Abdomen. Computed tomography.
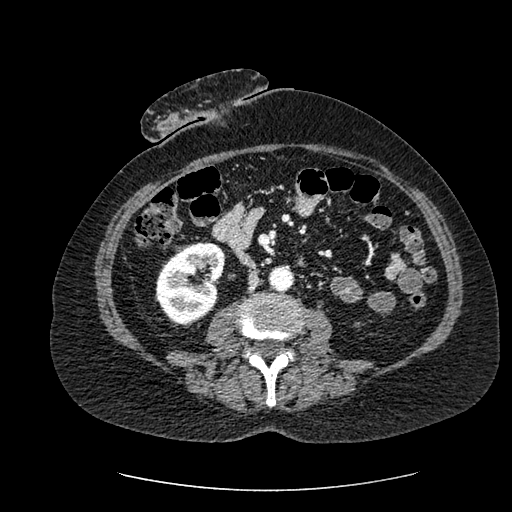 <segmentation>
  <kidney>156 243 224 323</kidney>
</segmentation>